Slice 357/696 | CT slice 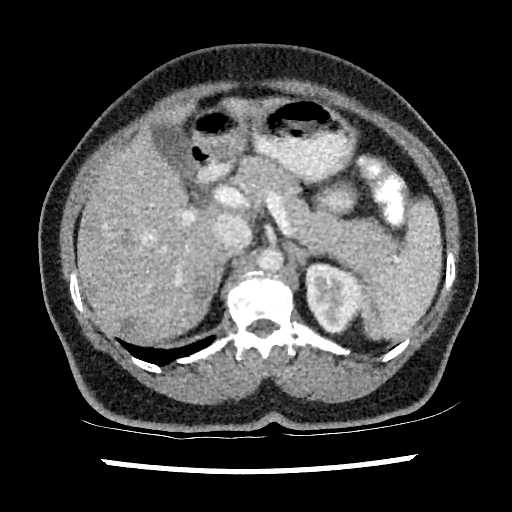 kidney:
  - (left=307, top=264, right=365, bottom=331)
liver:
  - (left=157, top=103, right=193, bottom=126)
  - (left=78, top=127, right=222, bottom=341)
  - (left=224, top=99, right=254, bottom=117)
  - (left=262, top=98, right=288, bottom=111)
focal_liver_lesion:
  - (left=195, top=275, right=210, bottom=301)
  - (left=86, top=282, right=96, bottom=296)
  - (left=117, top=319, right=138, bottom=338)
  - (left=86, top=222, right=100, bottom=231)
  - (left=121, top=235, right=135, bottom=247)